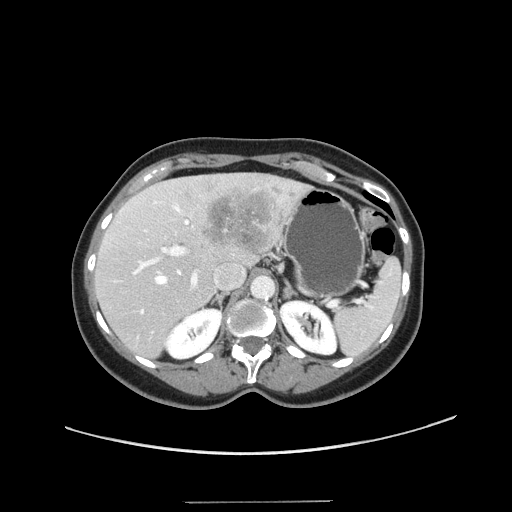 Liver, Computed tomography
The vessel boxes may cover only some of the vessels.
hepatic vessel: bbox(214, 264, 244, 288); bbox(178, 270, 180, 273); bbox(133, 258, 157, 274); bbox(184, 218, 188, 222); bbox(141, 310, 143, 312); bbox(162, 246, 184, 254); bbox(173, 204, 179, 210); bbox(157, 272, 165, 282); bbox(192, 273, 196, 284) | liver tumor: bbox(199, 185, 279, 256)